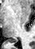
Medial temporal lobe; Image size 35x49; MRI slice

The posterior hippocampus is at (x1=8, y1=40, x2=16, y2=42).